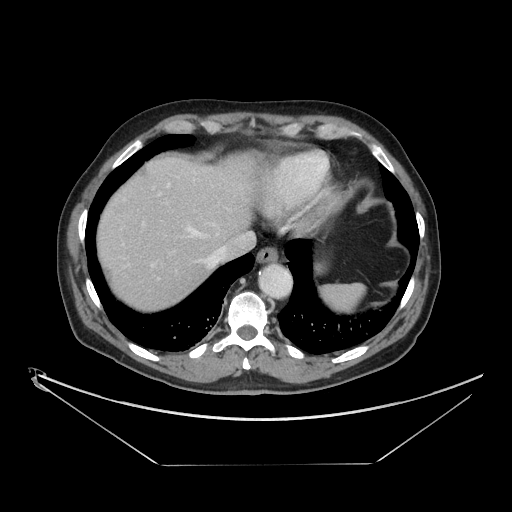

CT slice

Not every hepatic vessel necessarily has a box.
6 hepatic vessel regions appear at (x1=196, y1=260, x2=204, y2=261), (x1=167, y1=183, x2=169, y2=186), (x1=151, y1=264, x2=153, y2=266), (x1=186, y1=226, x2=199, y2=234), (x1=211, y1=223, x2=214, y2=224), (x1=206, y1=247, x2=224, y2=265).